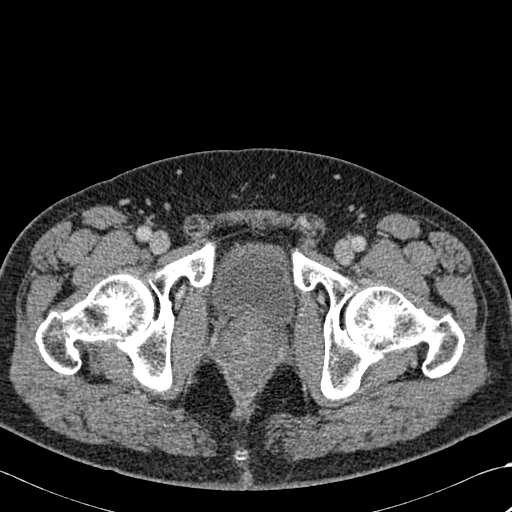

Computed tomography; 512x512 px
Bone — {"x1": 292, "y1": 252, "x2": 464, "y2": 399}, {"x1": 35, "y1": 243, "x2": 214, "y2": 391}.